Slice index 77 | Brain
FLAIR MR.
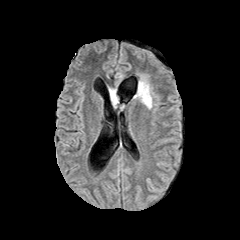
T1-weighted magnetic resonance.
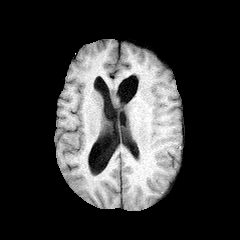
Post-contrast T1-weighted MRI.
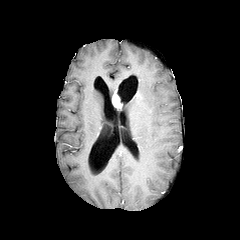
T2-weighted MRI.
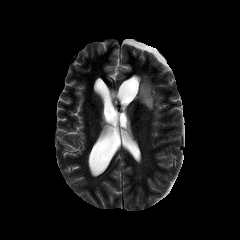
Findings:
* edema: 133,75,157,109
* enhancing tumor: 112,91,120,107